FLAIR MRI.
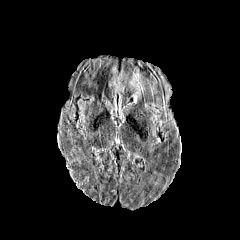
T1-weighted MRI.
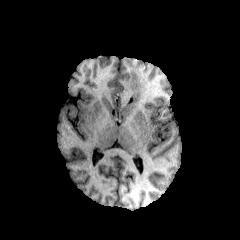
Post-contrast T1-weighted MRI.
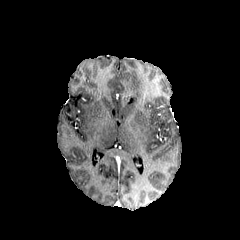
T2-weighted magnetic resonance.
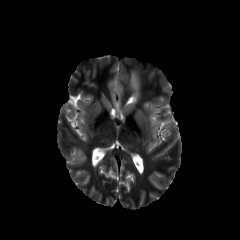
240x240 px
Edema — 131 74 140 94.